MRI | Slice 8/36
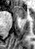
The anterior hippocampus is located at (left=15, top=6, right=26, bottom=20).